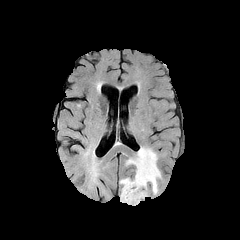
FLAIR MRI.
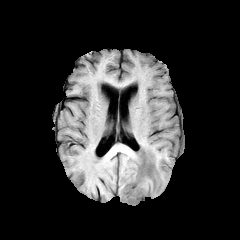
T1-weighted MRI of the same slice.
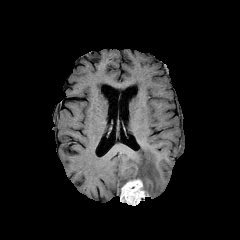
Post-contrast T1-weighted MRI.
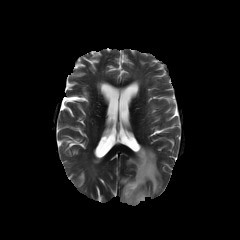
Same slice, T2-weighted MR.
Image size 240x240
The edema is at 126 146 161 194. The enhancing tumor is located at 120 178 148 204.